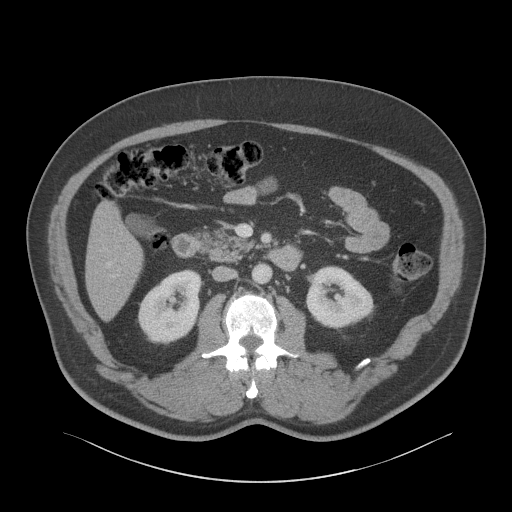 CT.
2 kidney regions are bounded by <box>307,267,371,326</box>, <box>139,271,199,341</box>. The liver is located at <box>86,205,142,315</box>.